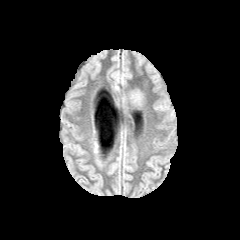
FLAIR magnetic resonance.
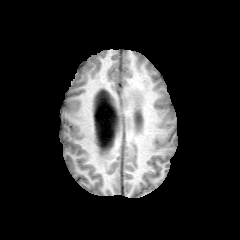
T1-weighted MR.
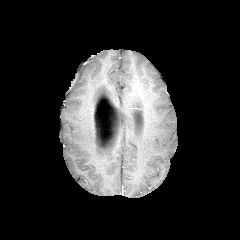
Post-contrast T1-weighted MRI.
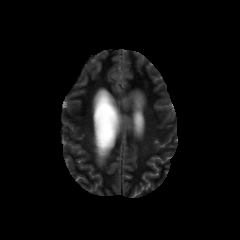
T2-weighted MR of the same slice.
Image size 240x240
edema:
  - box(120, 88, 145, 110)